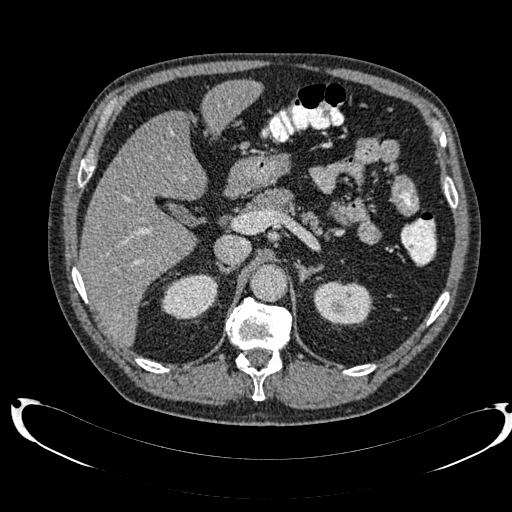 Image size 512x512. CT scan slice.

Focal liver lesion: bounding box bbox=[148, 112, 185, 145].
Kidney: bounding box bbox=[315, 281, 371, 324]; bbox=[162, 274, 217, 318].
Liver: bounding box bbox=[80, 111, 205, 345]; bbox=[203, 80, 261, 135].